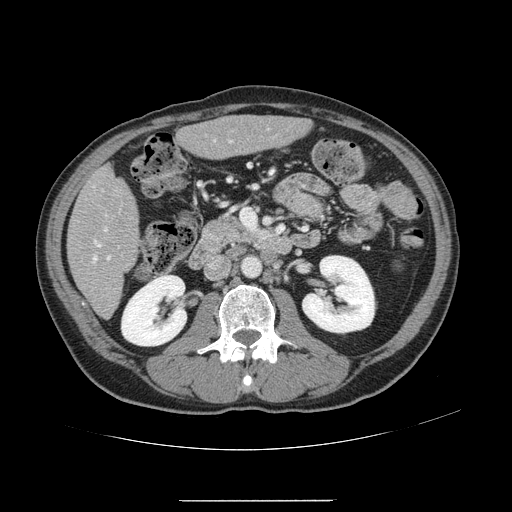 Image size 512x512; CT image

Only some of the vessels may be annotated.
Hepatic vessel — 229 140 231 141, 94 240 101 246, 93 254 96 262, 104 228 106 230, 107 257 109 259.